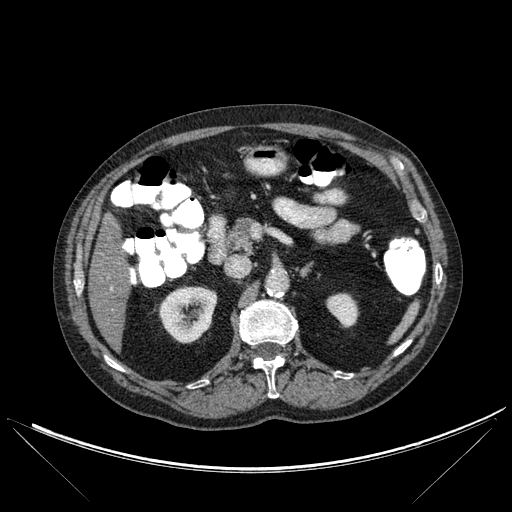 CT scan slice. Segmented structures:
• kidney: 160,287,216,342; 327,294,357,326
• liver: 89,213,130,351
• bone: 253,355,284,397; 394,340,410,355; 334,371,352,378; 435,264,442,283; 105,356,123,370; 189,380,208,388; 239,300,297,344; 74,280,82,293